Image size 240x240.
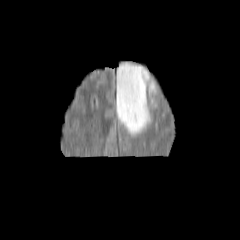
FLAIR MR image.
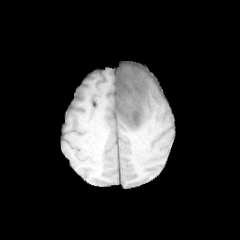
T1-weighted MRI of the same slice.
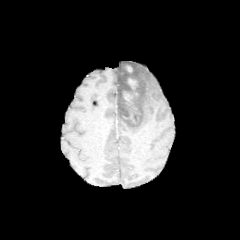
Same slice, post-contrast T1-weighted MR image.
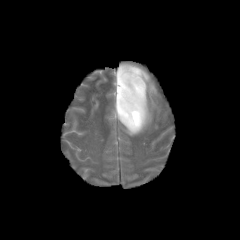
Same slice, T2-weighted MRI.
Enhancing tumor: (128,78,137,88), (123,94,132,105).
Non-enhancing tumor core: (118,63,141,124).
Edema: (116,63,151,134), (151,82,157,94).